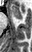

MRI
* anterior hippocampus: {"x1": 11, "y1": 5, "x2": 22, "y2": 18}